Brain. 240x240 px. Slice index 87.
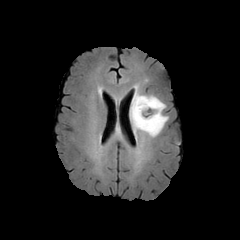
FLAIR MR.
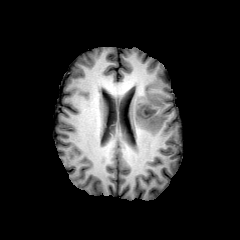
T1-weighted MR image.
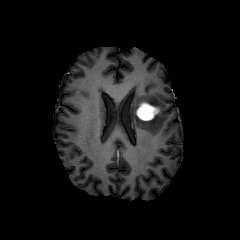
Post-contrast T1-weighted MRI of the same slice.
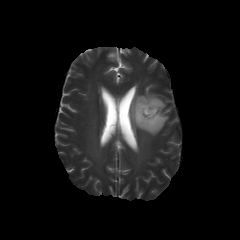
T2-weighted MR image of the same slice.
{"enhancing_tumor": ["135:101:159:120"], "edema": ["130:84:168:140"]}